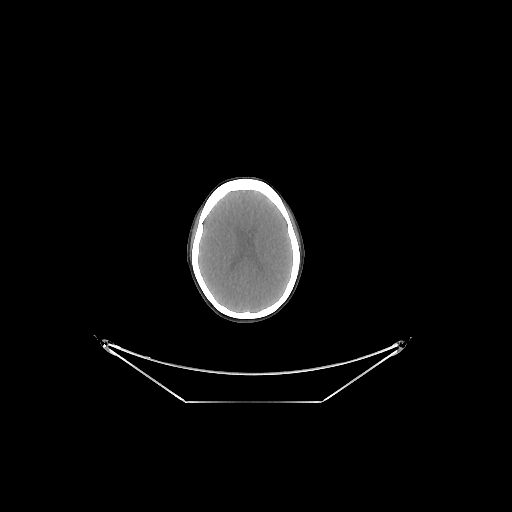

CT image | 512x512 px

Brain: bounding box (198, 190, 292, 312).